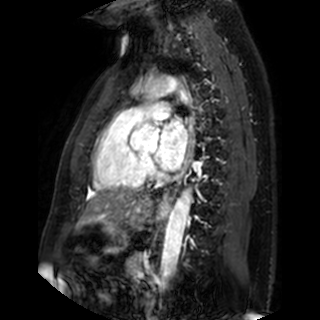
MR. Heart. The left atrium is at (155,119,187,170).